CT image; 512x512 px; Slice index 72
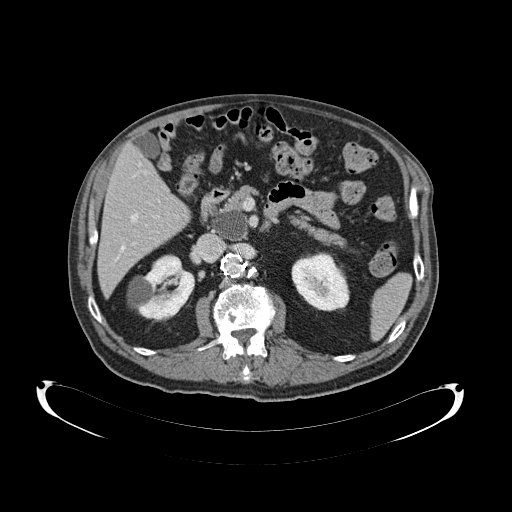 2 pancreas regions appear at {"x1": 287, "y1": 214, "x2": 348, "y2": 249}, {"x1": 213, "y1": 185, "x2": 259, "y2": 241}. The pancreatic tumor is bounded by {"x1": 213, "y1": 211, "x2": 246, "y2": 239}.